CT, Liver

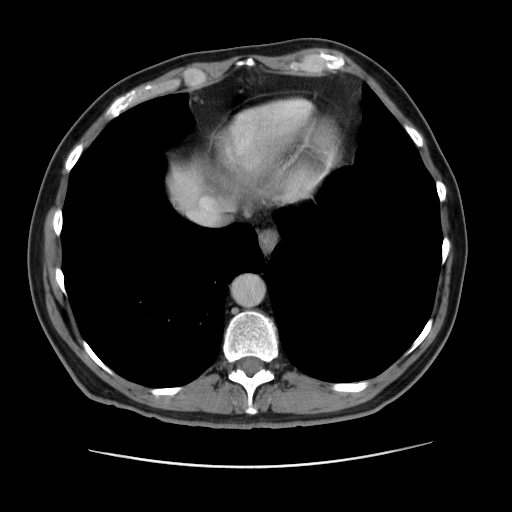 <segmentation>
  <liver>region(166, 153, 314, 225)</liver>
  <liver_lesion>region(201, 166, 232, 194)</liver_lesion>
</segmentation>